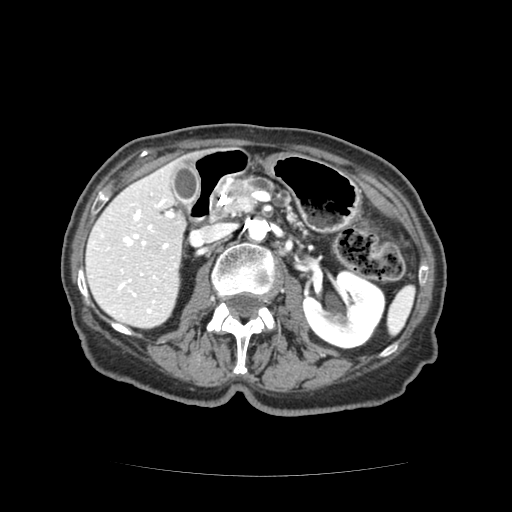

CT

The pancreas is at (224, 177, 307, 236). The pancreatic tumor lies within (232, 182, 247, 193).